Pelvis | CT image
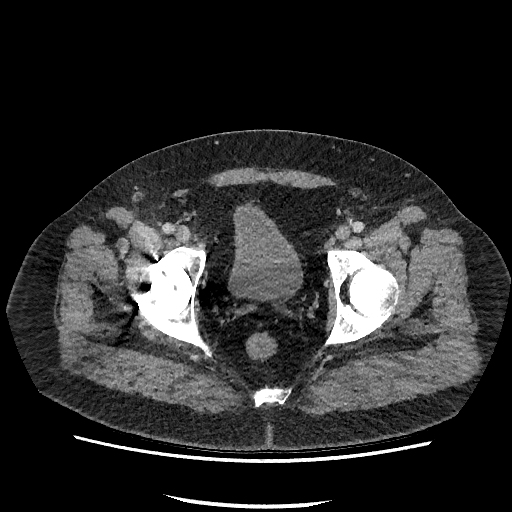

{"urinary_bladder": ["bbox=[228, 202, 302, 301]"]}